Slice index 72; Brain; 240x240
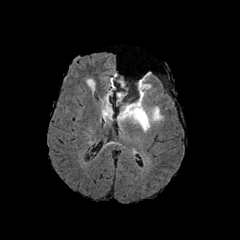
FLAIR MR image.
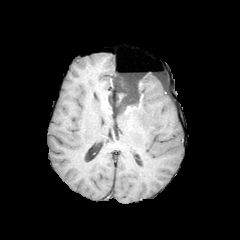
T1-weighted magnetic resonance.
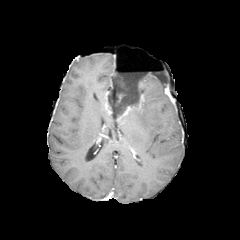
Same slice, post-contrast T1-weighted MR image.
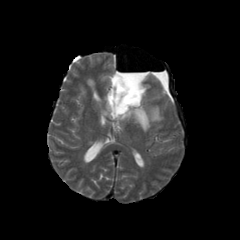
T2-weighted magnetic resonance.
non-enhancing_tumor_core:
  - bbox(116, 78, 143, 115)
edema:
  - bbox(100, 76, 115, 120)
  - bbox(117, 74, 163, 132)